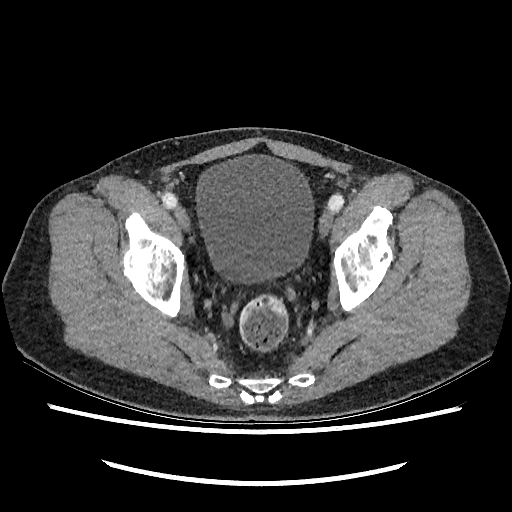 CT

Urinary bladder — box=[195, 154, 314, 284].